Field of view 240x240 mm, Slice 82/155
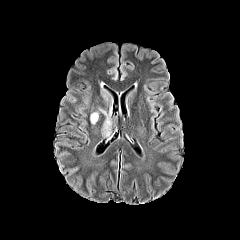
FLAIR MR.
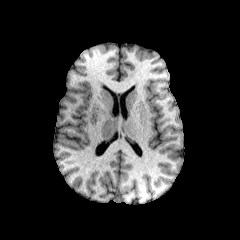
T1-weighted magnetic resonance.
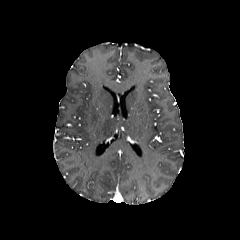
Same slice, post-contrast T1-weighted MR.
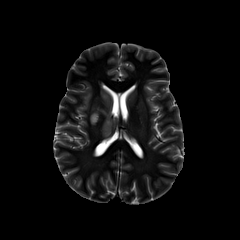
Same slice, T2-weighted MR image.
3 edema regions are bounded by <box>101,87,108,106</box>, <box>90,111,99,124</box>, <box>98,100,112,137</box>.